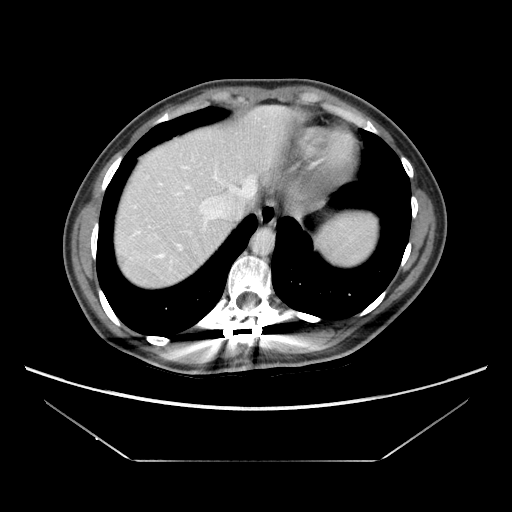
CT slice
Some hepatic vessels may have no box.
<segmentation>
  <hepatic_vessel>region(198, 168, 254, 229); region(177, 192, 181, 194); region(159, 253, 164, 257); region(185, 186, 189, 189); region(181, 165, 189, 169)</hepatic_vessel>
</segmentation>